FLAIR MR image.
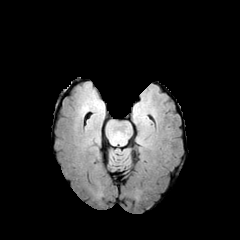
T1-weighted MR.
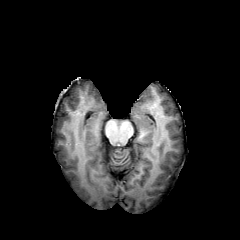
Post-contrast T1-weighted magnetic resonance.
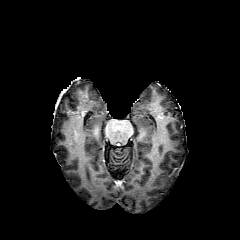
T2-weighted MR.
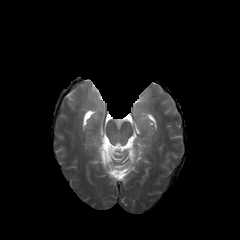
240x240 px | Brain
edema: box(96, 102, 103, 111)